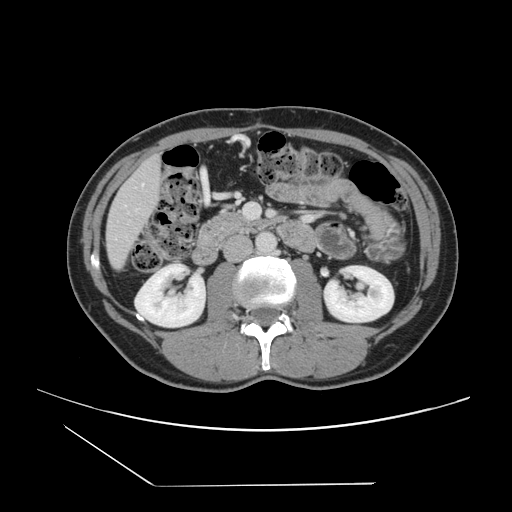 CT. 512x512 px.

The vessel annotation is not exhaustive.
The hepatic vessel is at (136, 209, 138, 210).